Image size 240x240; Slice 71 of 155
FLAIR MR image.
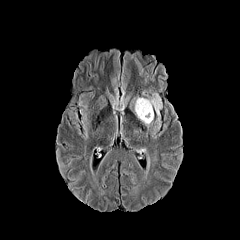
T1-weighted MR.
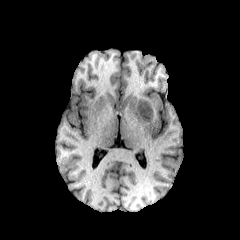
Post-contrast T1-weighted MR.
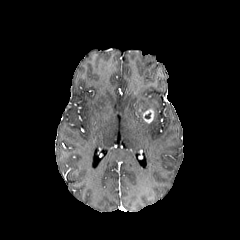
T2-weighted MRI.
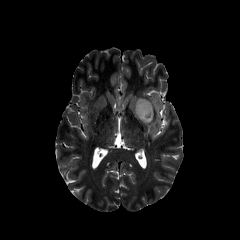
Edema — <box>134,93,162,129</box>.
Non-enhancing tumor core — <box>139,105,151,116</box>.
Enhancing tumor — <box>142,108,154,122</box>.